Head; 240x240
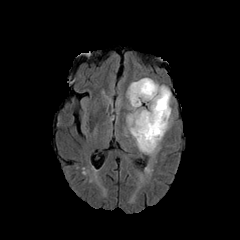
FLAIR MR.
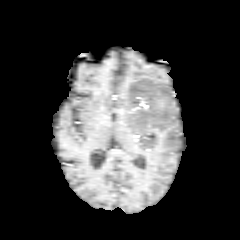
T1-weighted MRI of the same slice.
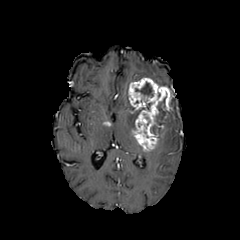
Same slice, post-contrast T1-weighted MRI.
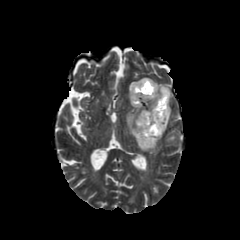
T2-weighted MR image.
Non-enhancing tumor core — (135,82,153,111), (150,95,166,135).
Edema — (126,84,173,155).
Enhancing tumor — (129,78,170,149).